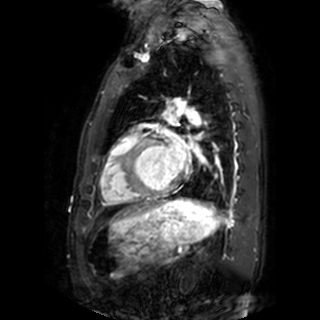 MR image; 320x320 px

The left atrium appears at <box>168,139,185,169</box>.